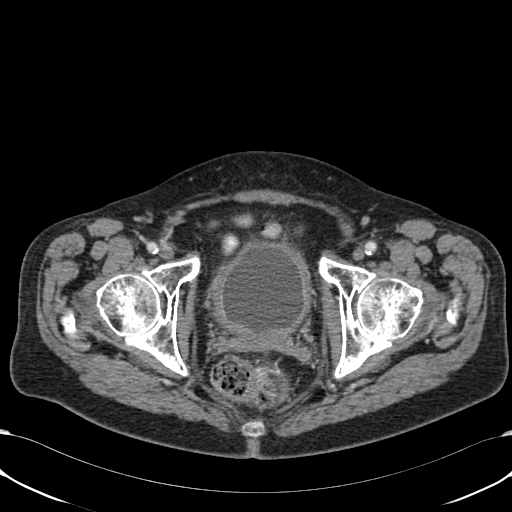 CT slice
The urinary bladder is located at (left=223, top=248, right=303, bottom=332).